Liver | CT image
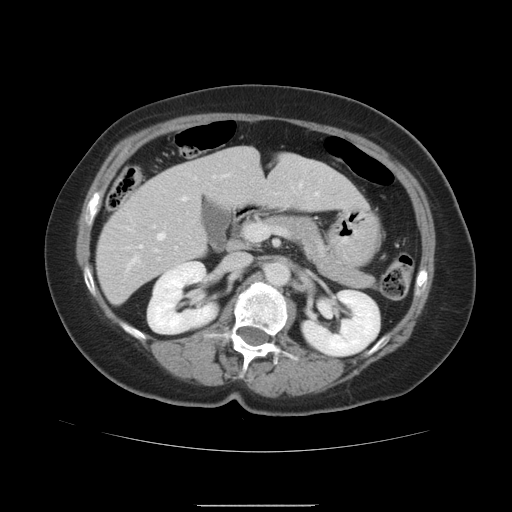
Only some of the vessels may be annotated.
Annotated regions:
- hepatic vessel (most prominent 15 of 17): region(127, 257, 140, 272); region(158, 233, 165, 240); region(299, 183, 302, 187); region(158, 258, 160, 260); region(182, 197, 187, 201); region(140, 245, 143, 248); region(293, 188, 295, 190); region(175, 233, 195, 249); region(214, 175, 217, 178); region(127, 227, 133, 231); region(306, 197, 308, 199); region(246, 224, 259, 240); region(222, 175, 227, 177); region(154, 248, 158, 251); region(315, 193, 319, 195)